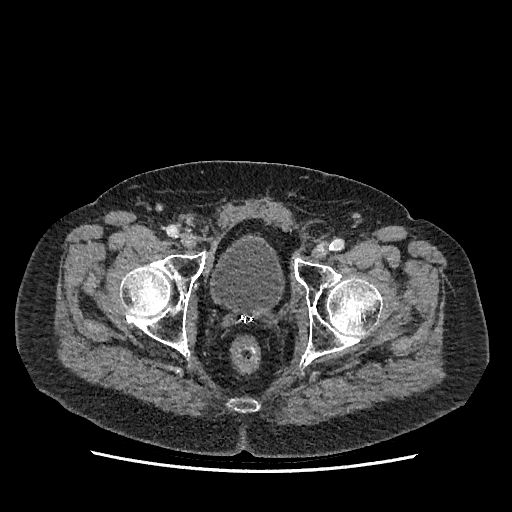 CT image | Lower abdomen

Urinary bladder at (210,240,282,313).